CT scan slice, Abdomen, Slice 10 of 30, Image size 512x512 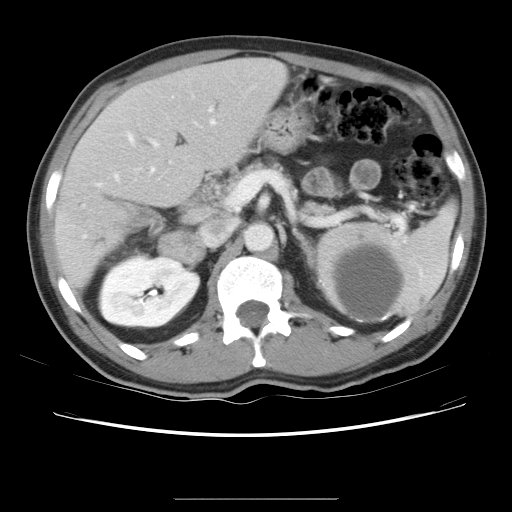

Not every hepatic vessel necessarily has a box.
The liver tumor is located at region(102, 217, 124, 234). 9 hepatic vessel regions are bounded by region(209, 107, 212, 111); region(150, 139, 158, 146); region(114, 173, 119, 180); region(127, 133, 134, 142); region(150, 167, 154, 171); region(97, 182, 101, 186); region(211, 119, 214, 124); region(83, 235, 85, 237); region(194, 122, 198, 124).